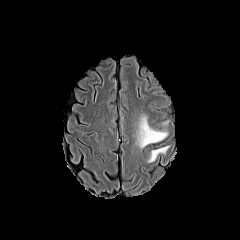
FLAIR magnetic resonance.
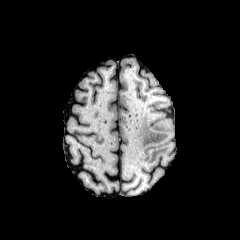
T1-weighted MR image.
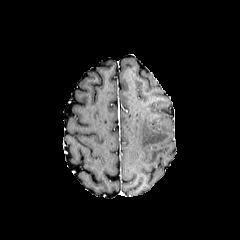
Post-contrast T1-weighted MRI.
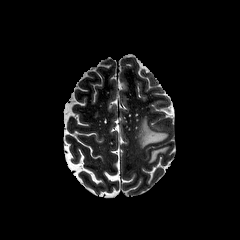
Same slice, T2-weighted MR.
Image size 240x240.
<segmentation>
  <edema><box>148,146,169,162</box>, <box>137,118,167,148</box></edema>
</segmentation>